Slice 150 of 276 | CT image 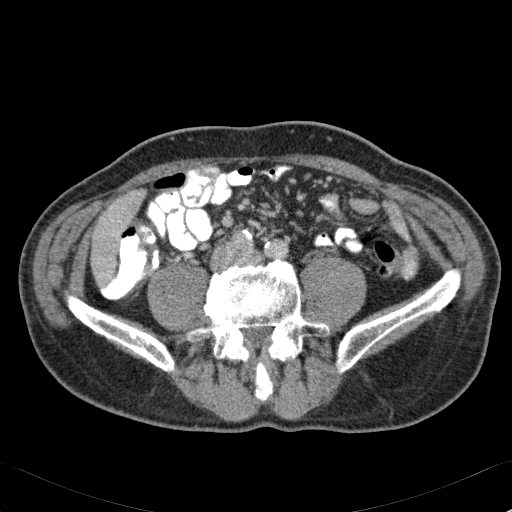
Liver at region(91, 202, 133, 281); region(124, 191, 143, 208).